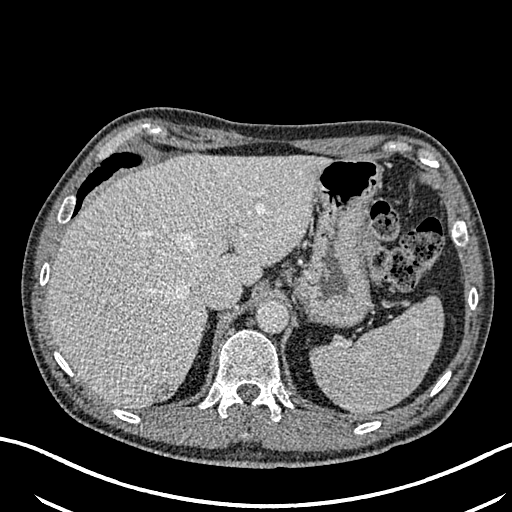 CT, Image size 512x512
The liver lesion lies within (left=150, top=382, right=174, bottom=401). The liver is bounded by (left=49, top=155, right=330, bottom=408).